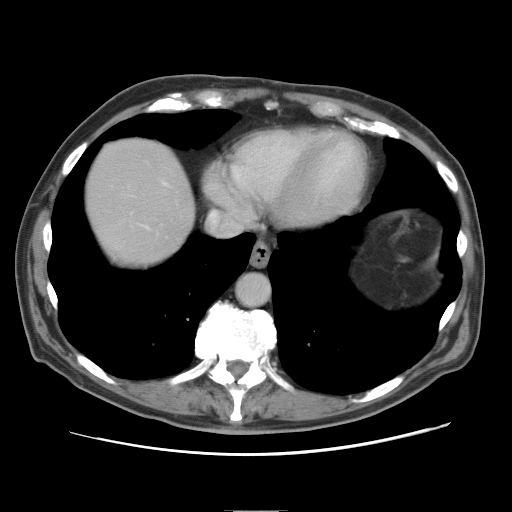 Image size 512x512, CT slice

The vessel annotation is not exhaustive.
Hepatic vessel = 142 226 148 228.